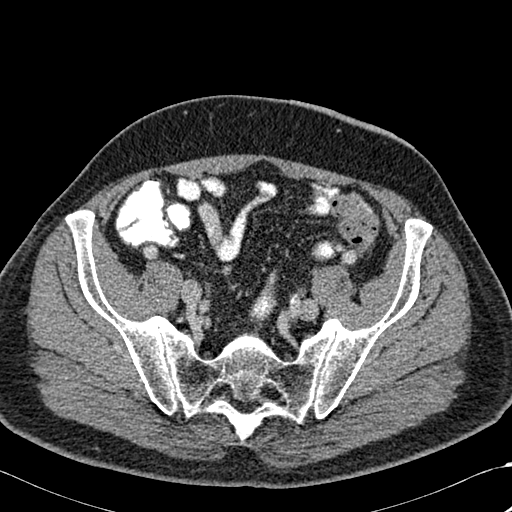 Computed tomography

{
  "bone": [
    "(66, 210, 432, 438)"
  ]
}